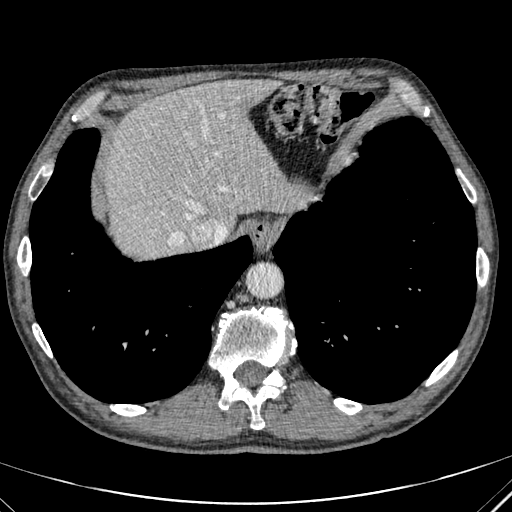
512x512 px | CT slice | Abdomen
liver:
  - 104,79,287,256